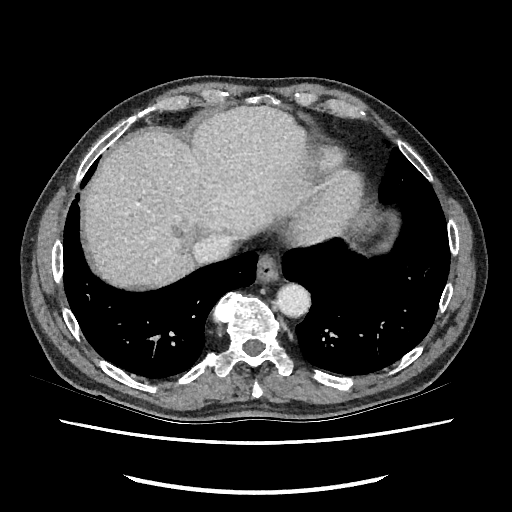 512x512; Liver; CT image
The liver is located at 84,108,303,289. 2 liver lesion regions appear at 172,222,210,253; 130,284,148,289.